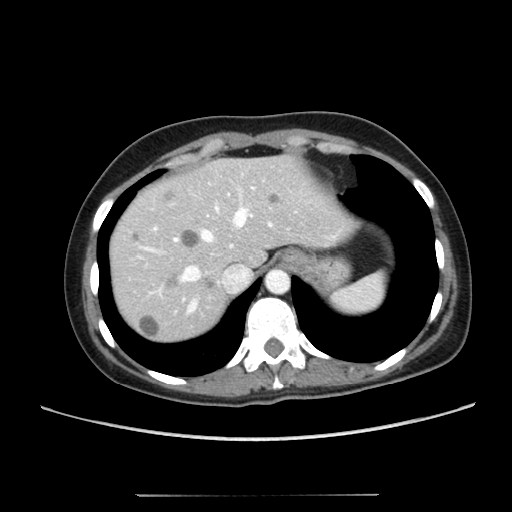 Liver, CT, 512x512
Annotated regions:
* liver: bbox(109, 157, 360, 344)
* hepatic lesion: bbox(165, 273, 178, 289); bbox(137, 314, 159, 338); bbox(162, 189, 179, 203); bbox(180, 229, 198, 248); bbox(130, 232, 139, 241); bbox(198, 276, 215, 288); bbox(267, 192, 280, 203)